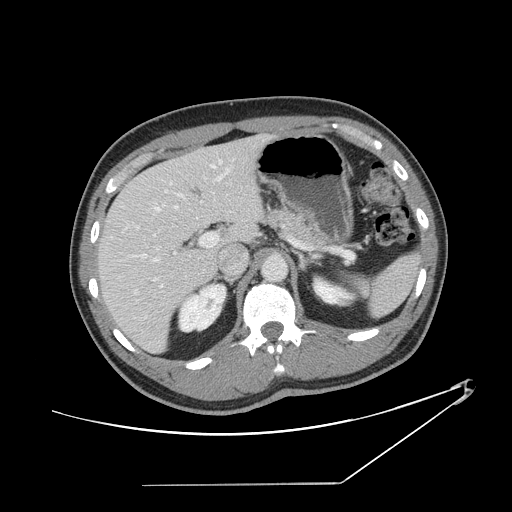
Liver; Computed tomography
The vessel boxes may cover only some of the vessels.
{"partial": true, "hepatic_vessel": {"n_total": 20, "boxes": ["box=[136, 226, 139, 228]", "box=[134, 290, 137, 293]", "box=[164, 190, 167, 191]", "box=[231, 159, 233, 161]", "box=[212, 165, 215, 168]", "box=[199, 232, 217, 247]", "box=[155, 207, 160, 211]", "box=[152, 277, 157, 280]", "box=[218, 160, 221, 163]", "box=[215, 166, 230, 181]", "box=[136, 254, 146, 257]", "box=[177, 194, 183, 196]", "box=[160, 285, 162, 287]", "box=[153, 258, 159, 260]", "box=[170, 182, 171, 184]"]}}